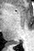 Hippocampus; Magnetic resonance

{
  "posterior_hippocampus": [
    "<box>7,41,18,45</box>"
  ]
}